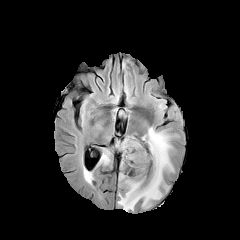
FLAIR MR image.
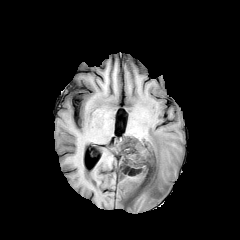
T1-weighted MRI.
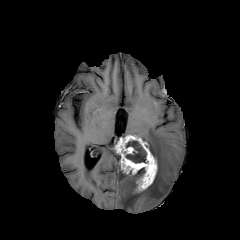
Same slice, post-contrast T1-weighted MRI.
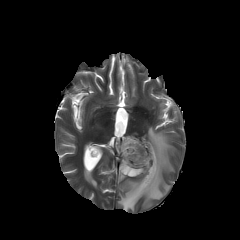
Same slice, T2-weighted MRI.
Image size 240x240 | Brain
Segmented structures:
* enhancing tumor: <bbox>116, 136, 157, 191</bbox>
* edema: <bbox>118, 126, 174, 211</bbox>, <bbox>100, 148, 111, 164</bbox>, <bbox>84, 172, 93, 182</bbox>, <bbox>132, 143, 145, 159</bbox>
* non-enhancing tumor core: <bbox>128, 167, 146, 192</bbox>, <bbox>124, 150, 146, 163</bbox>, <bbox>126, 136, 155, 157</bbox>